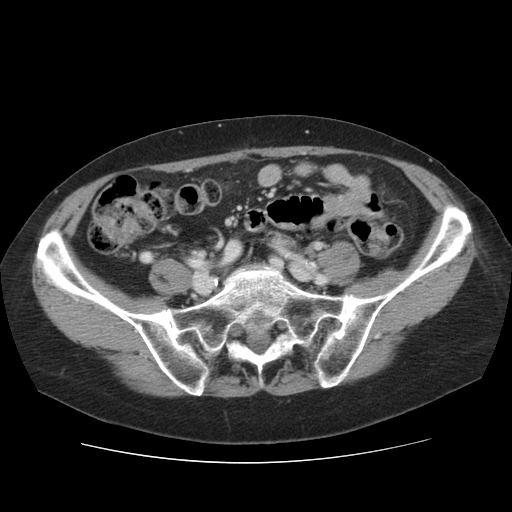 512x512 px; Computed tomography

- bone: x1=36 y1=191 x2=470 y2=395